FLAIR MR.
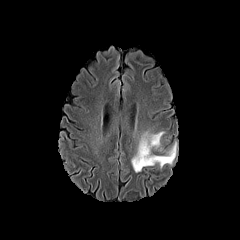
T1-weighted MRI.
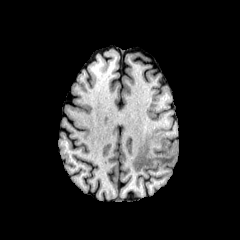
Post-contrast T1-weighted MRI.
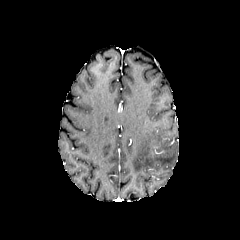
T2-weighted MRI.
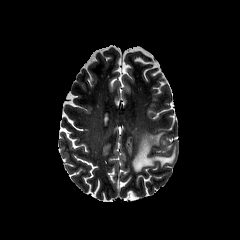
Brain.
<segmentation>
  <edema>131 129 175 173</edema>
</segmentation>